Brain; Field of view 240 mm wide, 1.00 mm slice spacing
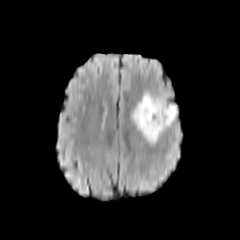
FLAIR MR.
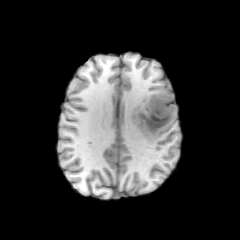
T1-weighted MRI of the same slice.
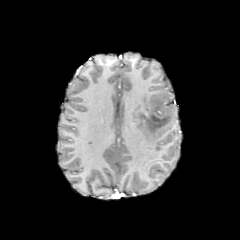
Same slice, post-contrast T1-weighted MR image.
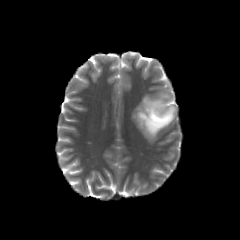
Same slice, T2-weighted MRI.
edema: [132, 93, 177, 144] | non-enhancing tumor core: [139, 91, 173, 132]